Slice 134 of 466. Image size 512x512. CT.
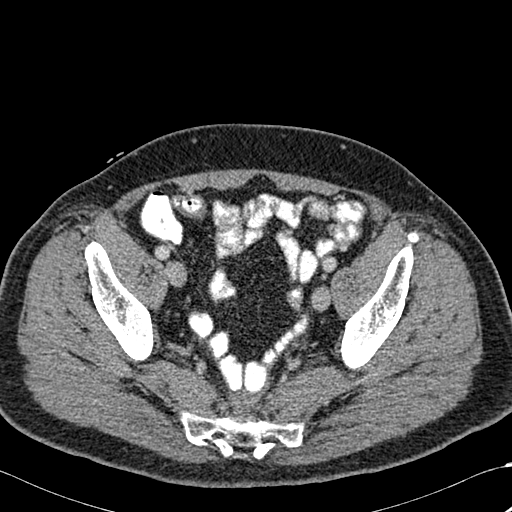

- bone: 341 244 413 368, 85 241 152 360, 182 412 302 458, 408 233 417 241